Brain
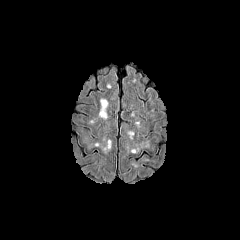
FLAIR MR.
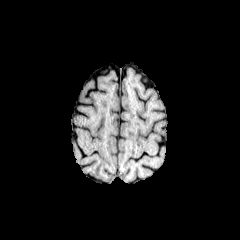
T1-weighted MRI.
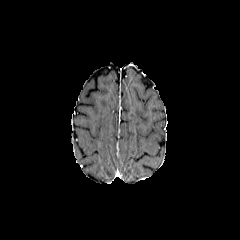
Post-contrast T1-weighted magnetic resonance.
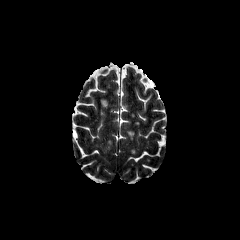
T2-weighted magnetic resonance.
Edema = rect(100, 101, 106, 118).